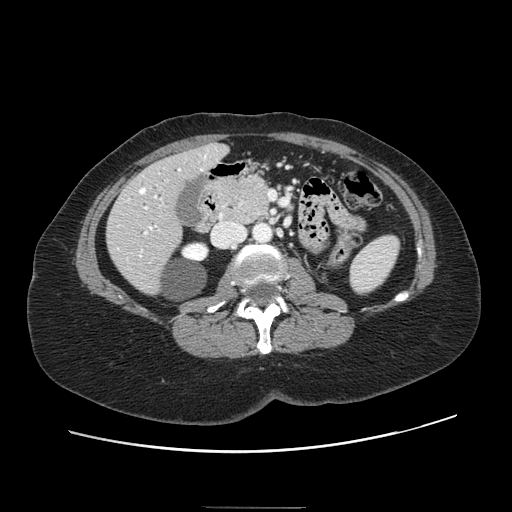

Image size 512x512, Computed tomography
Pancreas: bounding box x1=215 y1=176 x2=269 y2=223.